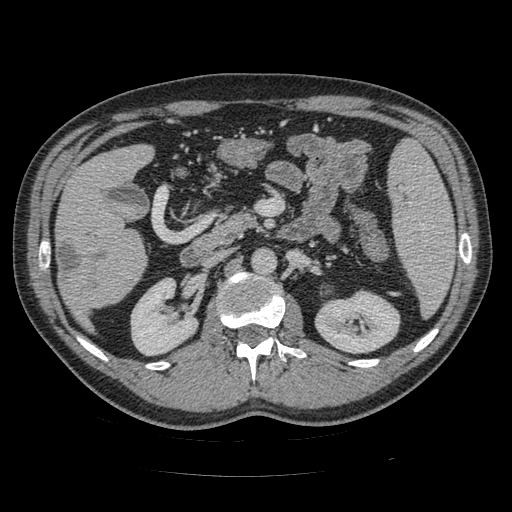

Image size 512x512. CT slice. pancreas: (x1=214, y1=213, x2=255, y2=239)